CT; Slice 72 of 97

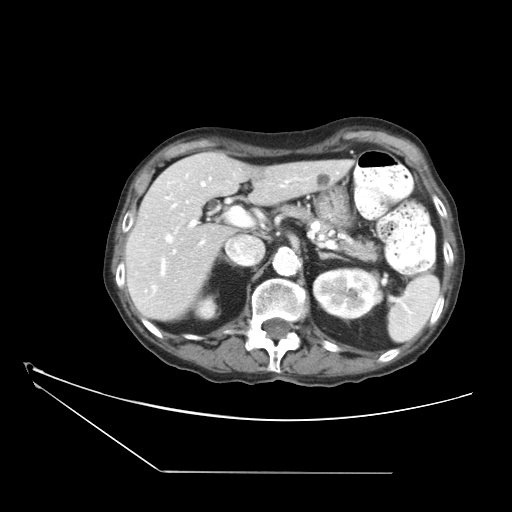 Findings:
- pancreas: 276:206:380:263